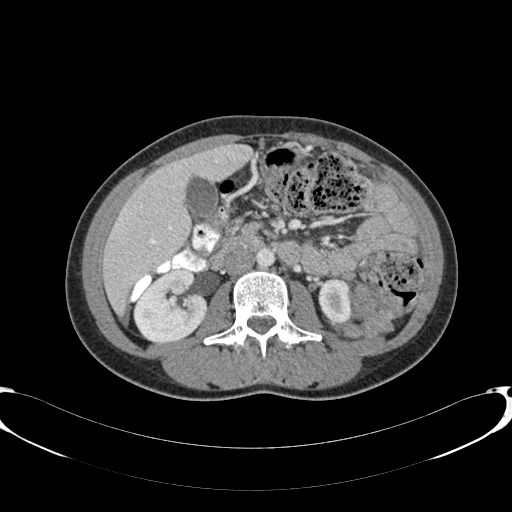 CT scan slice
{"liver": ["x1=103, y1=144, x2=252, y2=315"], "kidney": ["x1=319, y1=280, x2=350, y2=323", "x1=134, y1=270, x2=205, y2=341"]}